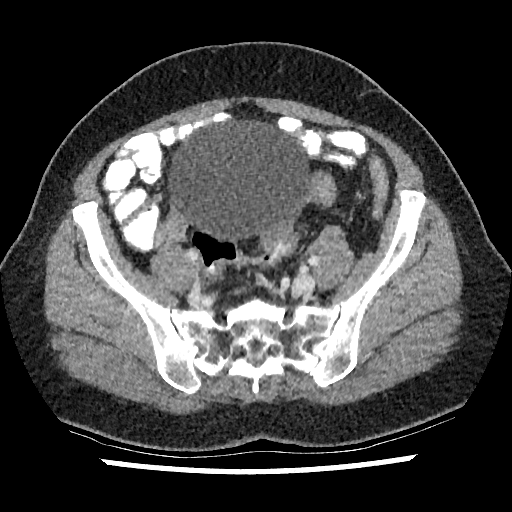 Pelvis | CT scan slice | 512x512 px

urinary bladder: x1=167, y1=120, x2=312, y2=243